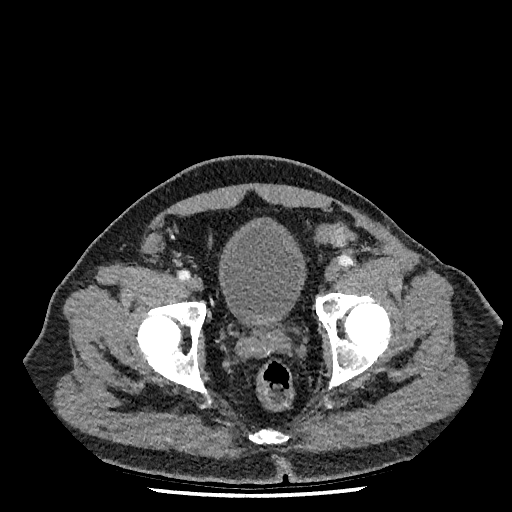

CT, Pelvis

Segmented structures:
• urinary bladder: rect(218, 219, 306, 324)